Head. Slice 59 of 155.
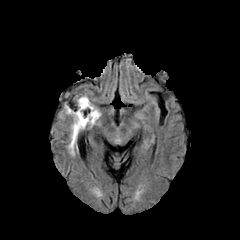
FLAIR magnetic resonance.
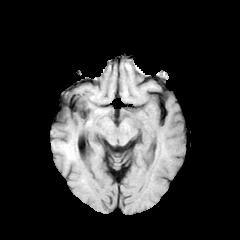
T1-weighted MRI of the same slice.
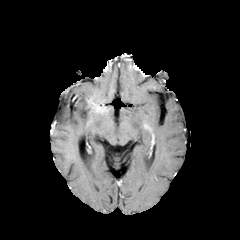
Post-contrast T1-weighted MR.
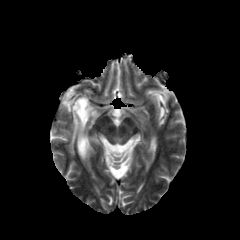
T2-weighted MRI.
The non-enhancing tumor core is at [74,95,97,121]. The edema lies within [64,102,101,152].